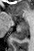

Image size 34x51; Hippocampus; MR
- posterior hippocampus: (12, 25, 29, 40)
- anterior hippocampus: (23, 21, 26, 24), (14, 17, 17, 21)